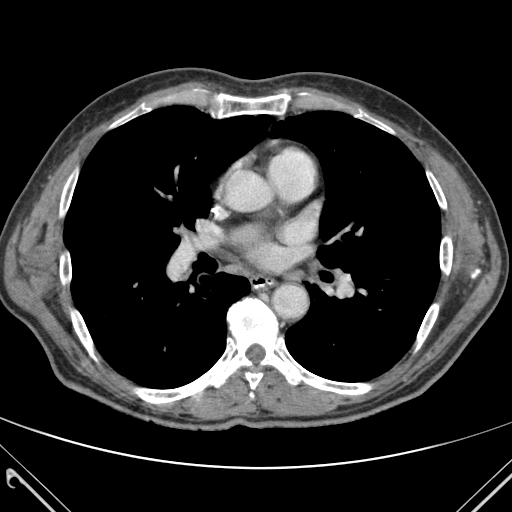

512x512 px; Chest; CT slice
Lung: bounding box {"x1": 199, "y1": 253, "x2": 207, "y2": 259}, {"x1": 270, "y1": 111, "x2": 440, "y2": 381}, {"x1": 64, "y1": 105, "x2": 271, "y2": 388}.
Bone: bounding box {"x1": 71, "y1": 311, "x2": 96, "y2": 359}, {"x1": 440, "y1": 237, "x2": 452, "y2": 274}, {"x1": 60, "y1": 254, "x2": 71, "y2": 283}, {"x1": 246, "y1": 372, "x2": 262, "y2": 388}, {"x1": 136, "y1": 298, "x2": 370, "y2": 403}, {"x1": 110, "y1": 103, "x2": 151, "y2": 127}, {"x1": 60, "y1": 172, "x2": 77, "y2": 219}, {"x1": 193, "y1": 89, "x2": 292, "y2": 117}, {"x1": 416, "y1": 304, "x2": 438, "y2": 349}, {"x1": 427, "y1": 172, "x2": 446, "y2": 208}, {"x1": 329, "y1": 101, "x2": 393, "y2": 132}.